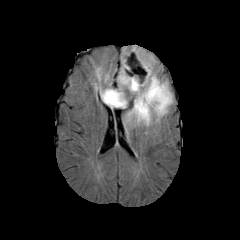
FLAIR MR.
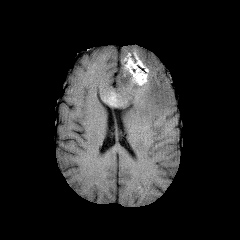
T1-weighted MR.
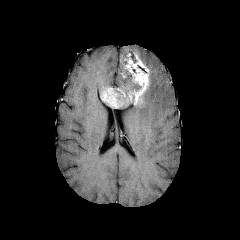
Post-contrast T1-weighted MR of the same slice.
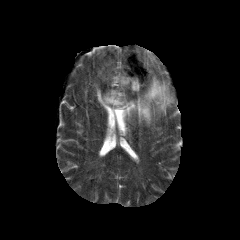
T2-weighted magnetic resonance of the same slice.
Image size 240x240
3 edema regions are bounded by left=97, top=58, right=135, bottom=89; left=94, top=83, right=104, bottom=95; left=123, top=54, right=173, bottom=132. 2 enhancing tumor regions are located at left=131, top=66, right=149, bottom=105; left=101, top=88, right=128, bottom=107. 2 non-enhancing tumor core regions are located at left=125, top=55, right=145, bottom=78; left=113, top=74, right=134, bottom=108.